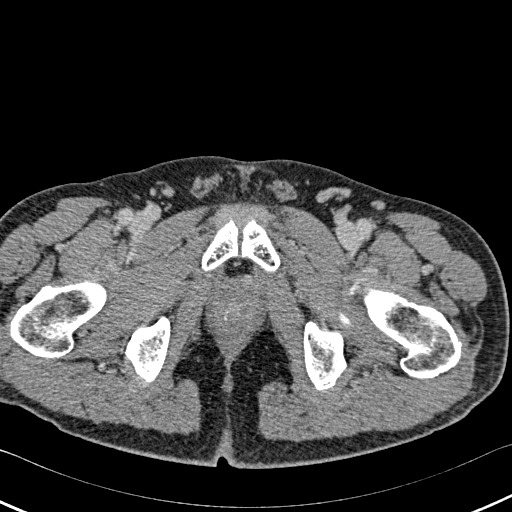
CT image
5 bone regions are located at [363, 289, 461, 377], [202, 220, 279, 271], [0, 281, 105, 357], [125, 317, 170, 381], [304, 322, 345, 389].